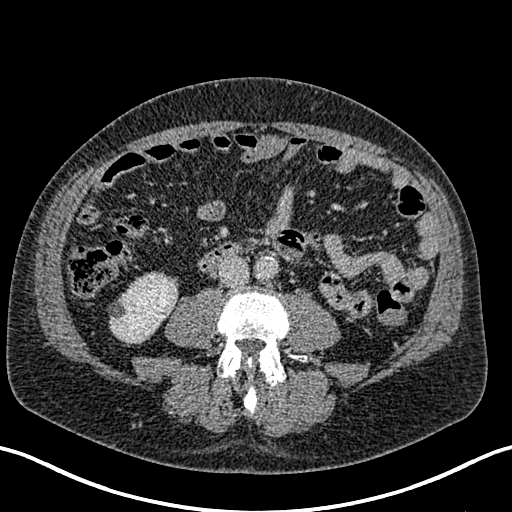

CT scan slice; 512x512 px

kidney: 110:274:175:342